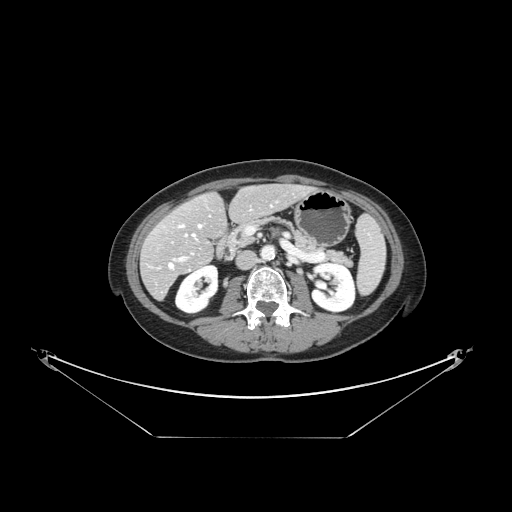
512x512 px | CT scan slice

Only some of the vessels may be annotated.
{"hepatic_vessel": ["(left=180, top=225, right=182, bottom=226)", "(left=179, top=258, right=184, bottom=260)", "(left=198, top=225, right=200, bottom=227)"]}